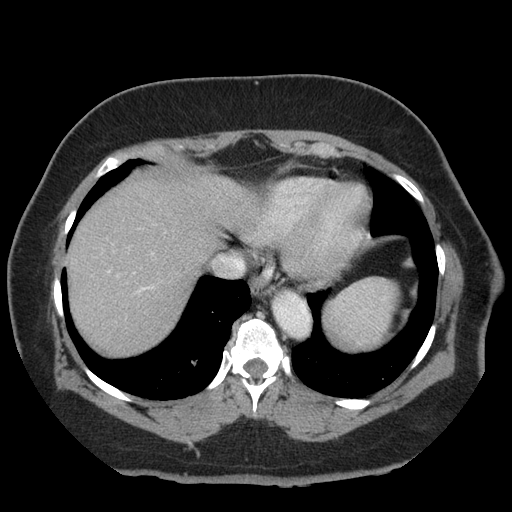
512x512 px, Liver, CT image
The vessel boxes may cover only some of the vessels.
Hepatic vessel: bounding box left=108, top=271, right=109, bottom=272; left=221, top=258, right=241, bottom=274; left=138, top=287, right=152, bottom=291.